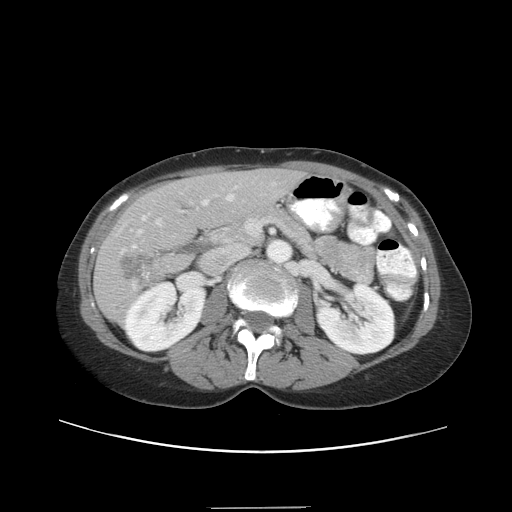

CT; Liver

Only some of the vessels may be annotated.
liver tumor: <box>121,252,164,285</box> | hepatic vessel: <box>202,200,207,204</box>, <box>234,185,236,188</box>, <box>142,215,146,220</box>, <box>121,248,125,253</box>, <box>137,229,142,234</box>, <box>130,229,132,231</box>, <box>132,284,135,288</box>, <box>227,194,233,199</box>, <box>132,245,136,248</box>, <box>156,218,161,225</box>